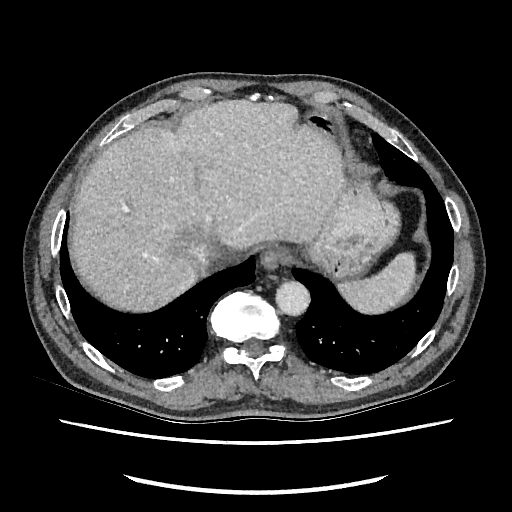
Image size 512x512; CT image; Abdomen
Focal liver lesion = 175 227 202 258.
Liver = 73 101 339 308.